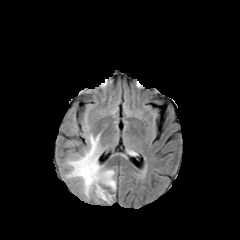
FLAIR magnetic resonance.
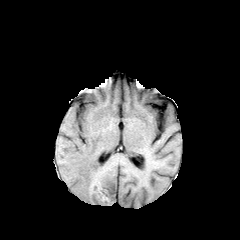
T1-weighted magnetic resonance.
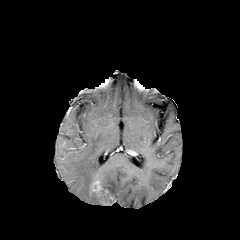
Post-contrast T1-weighted MRI.
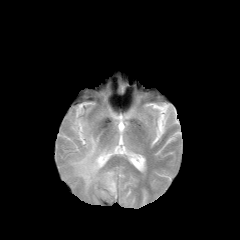
T2-weighted magnetic resonance.
Head | 240x240
Edema: bounding box x1=66, y1=122, x2=116, y2=202.